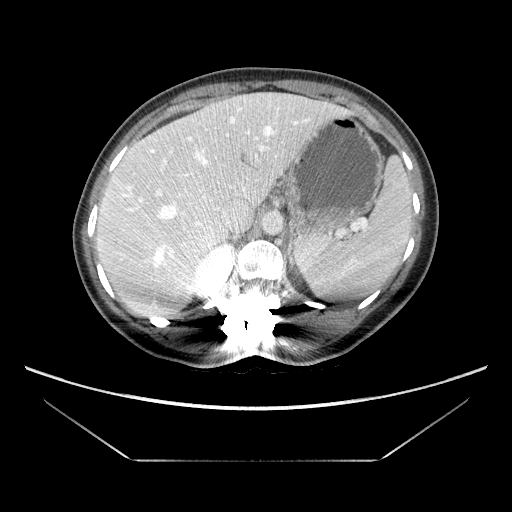

CT image. Abdomen. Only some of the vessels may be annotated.
Hepatic vessel: box=[220, 201, 245, 230]; box=[195, 149, 200, 154]; box=[157, 201, 186, 220]; box=[192, 212, 202, 226]; box=[134, 224, 171, 253]; box=[214, 218, 215, 220]; box=[259, 146, 263, 150]; box=[266, 127, 270, 133]; box=[200, 157, 206, 163].